Abdomen | CT scan slice 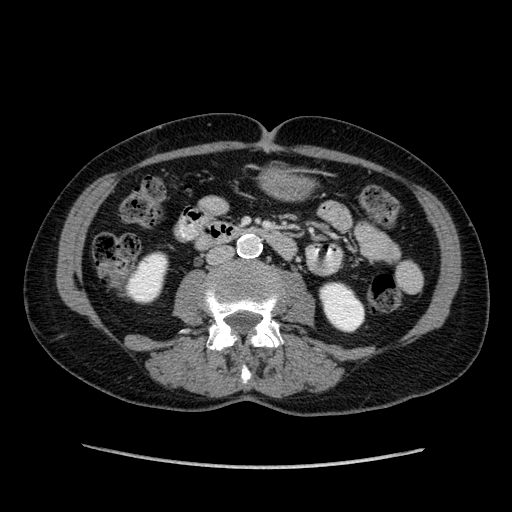
2 kidney regions are located at x1=321, y1=284, x2=363, y2=330; x1=128, y1=255, x2=165, y2=300.